Brain | Field of view 240 mm wide, 1.00 mm slice spacing | Slice index 132
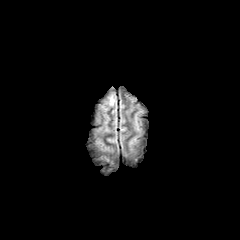
FLAIR MRI.
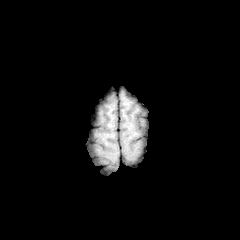
T1-weighted MR image.
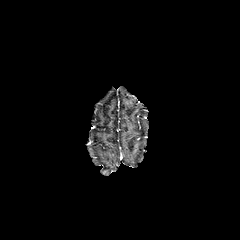
Post-contrast T1-weighted MR.
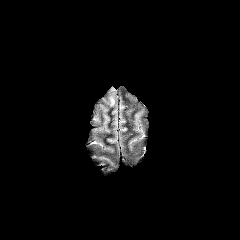
T2-weighted MRI.
<segmentation>
  <edema>box(106, 92, 116, 105)</edema>
</segmentation>